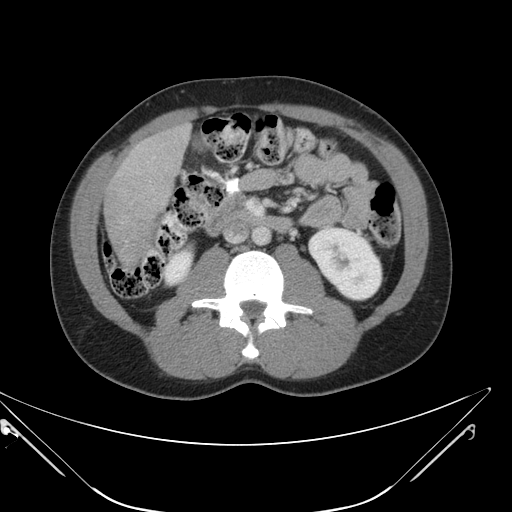
CT; Liver

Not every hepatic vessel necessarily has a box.
Liver tumor = 121:231:151:262.